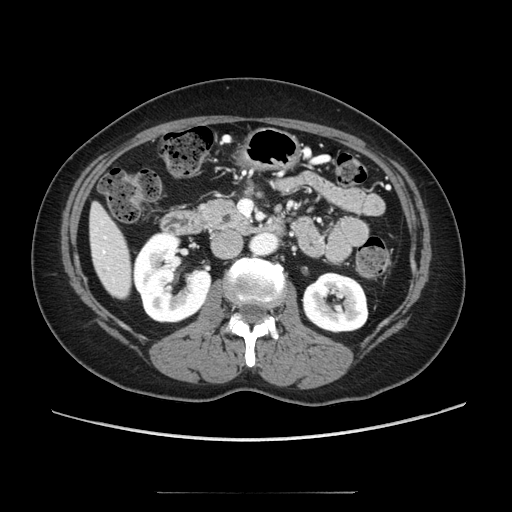
CT slice, Abdomen
The pancreas is located at l=195, t=199, r=254, b=233.